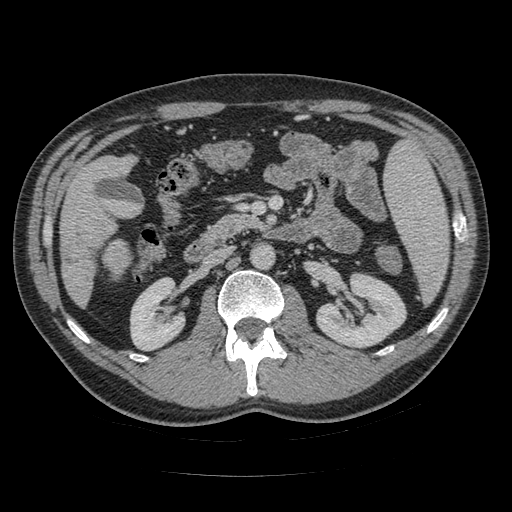
Computed tomography

Pancreas: bbox=[207, 214, 258, 241].